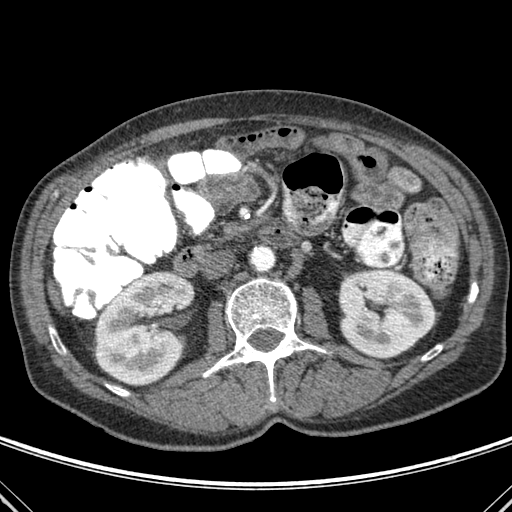

CT slice, Liver
<segmentation>
  <bone>bbox(49, 327, 64, 352); bbox(106, 384, 129, 396); bbox(203, 277, 327, 402); bbox(421, 345, 442, 360); bbox(469, 282, 478, 302); bbox(240, 208, 249, 218)</bone>
  <liver>bbox(48, 282, 60, 301)</liver>
  <kidney>bbox(340, 270, 434, 357); bbox(96, 274, 193, 384)</kidney>
</segmentation>